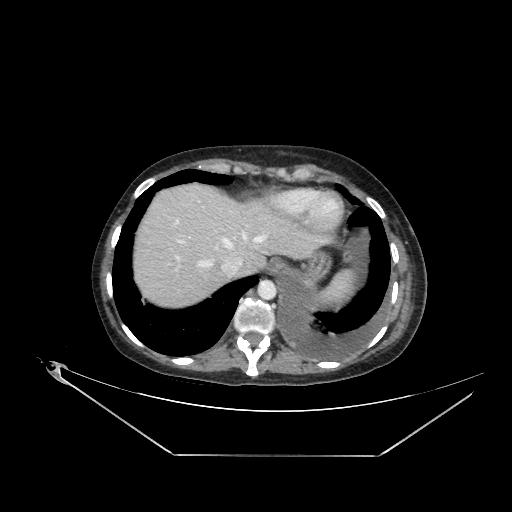
CT scan slice; 512x512 px
Segmented structures:
• liver: 136,183,333,310